Computed tomography | Liver | Field of view 387x387 mm
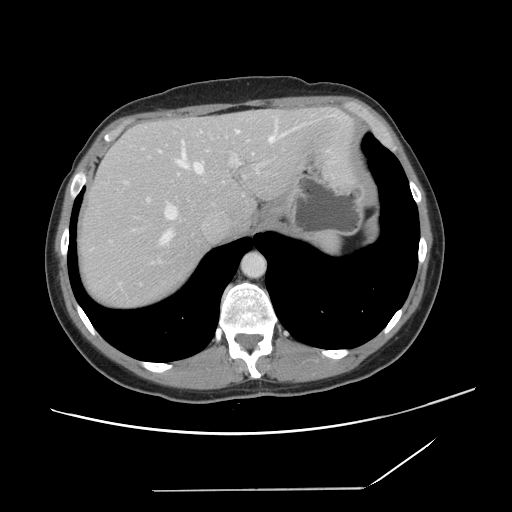
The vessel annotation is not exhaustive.
Findings:
• hepatic vessel: [235,161,240,164], [161,230,172,243], [191,163,203,173], [268,136,276,141], [158,259,160,262], [147,198,148,201], [177,140,187,167], [125,182,128,183], [256,163,263,172], [159,150,160,152], [165,205,177,219], [200,130,201,132], [132,230,133,231], [280,126,299,136], [236,130,239,133]